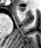
MRI

anterior_hippocampus:
  - <bbox>19, 7, 26, 11</bbox>